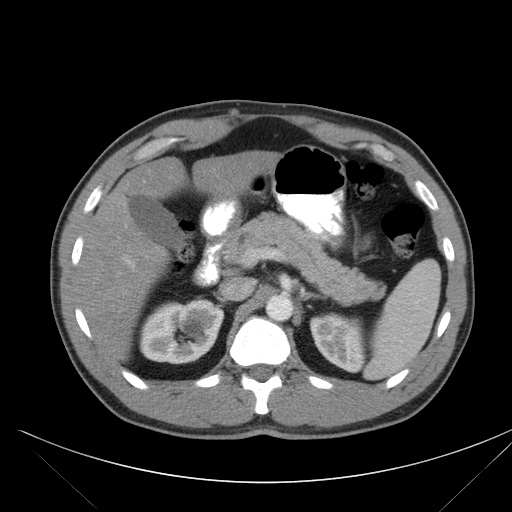
CT image

Annotated regions:
- pancreas: <box>220,212,387,305</box>